Brain
FLAIR MR image.
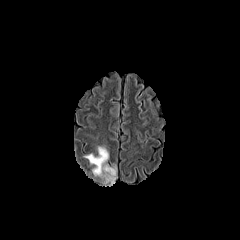
T1-weighted MR image.
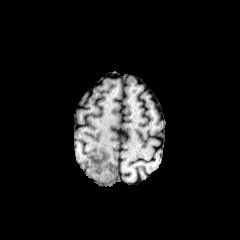
Post-contrast T1-weighted MR.
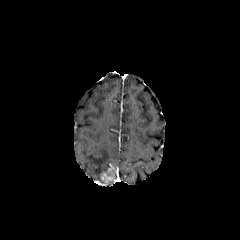
T2-weighted MR.
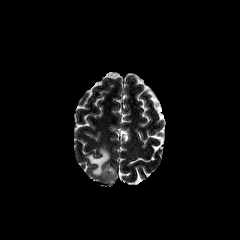
Enhancing tumor — [101,166,115,182].
Edema — [84,146,109,176].